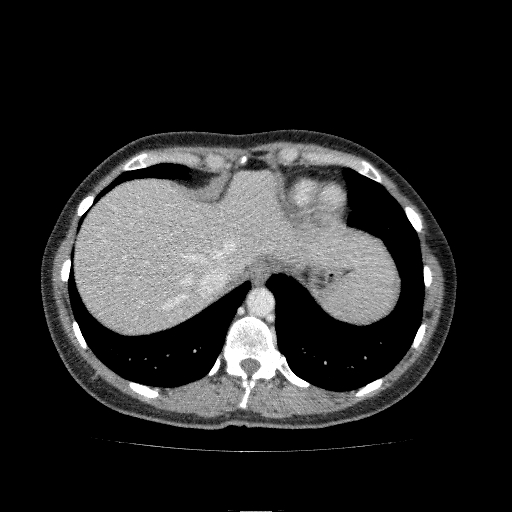 CT. Image size 512x512.
Liver: x1=76 y1=171 x2=387 y2=333.